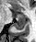 MRI slice
The posterior hippocampus lies within <bbox>11, 21, 25, 29</bbox>. The anterior hippocampus is located at <bbox>12, 13, 26, 20</bbox>.